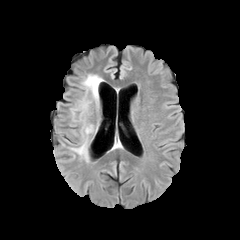
FLAIR MRI.
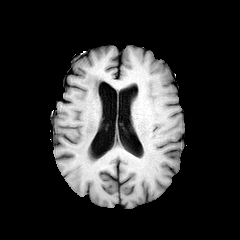
T1-weighted MRI.
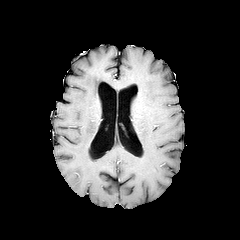
Post-contrast T1-weighted MR of the same slice.
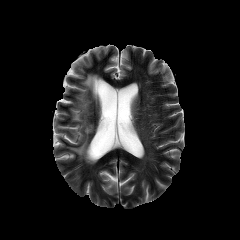
T2-weighted MRI.
Head
Annotated regions:
- edema: (70, 74, 103, 161)